Slice 429 of 846, CT scan slice, Image width 387 mm
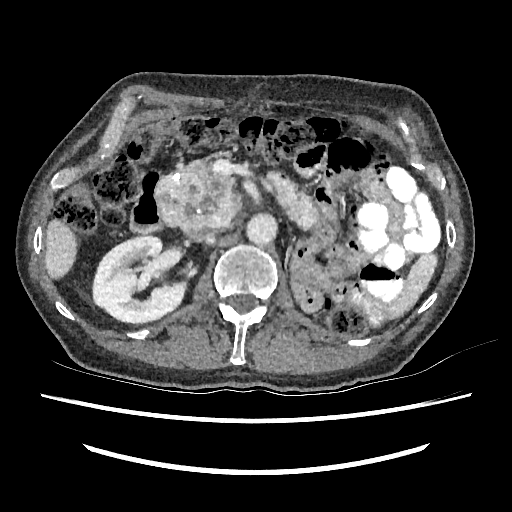

Segmented structures:
* kidney: 93 236 184 322
* liver: 46 221 76 277